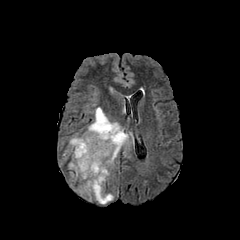
FLAIR MR.
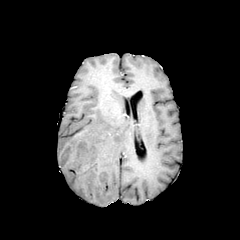
T1-weighted magnetic resonance.
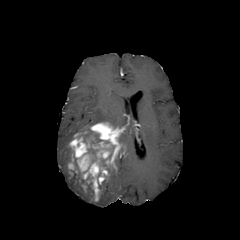
Post-contrast T1-weighted MRI of the same slice.
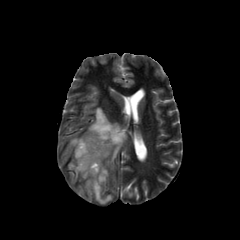
Same slice, T2-weighted MR.
{
  "enhancing_tumor": [
    "(68,154,74,169)",
    "(69,122,123,200)"
  ],
  "non-enhancing_tumor_core": [
    "(83,129,103,144)",
    "(70,150,81,176)",
    "(85,176,92,187)",
    "(88,148,97,158)"
  ],
  "edema": [
    "(75,183,94,201)",
    "(120,131,134,150)",
    "(98,176,114,204)",
    "(87,107,121,128)"
  ]
}